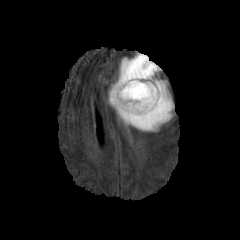
FLAIR MRI.
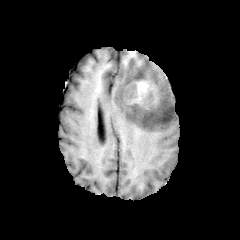
T1-weighted MRI of the same slice.
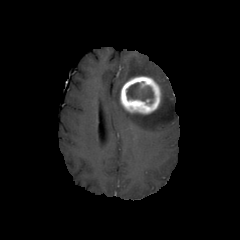
Post-contrast T1-weighted magnetic resonance.
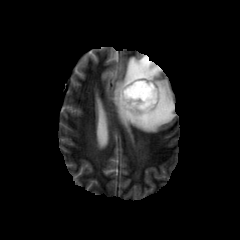
T2-weighted MRI.
Head
Edema — left=110, top=54, right=173, bottom=131.
Non-enhancing tumor core — left=126, top=83, right=153, bottom=103.
Enhancing tumor — left=119, top=75, right=161, bottom=114.